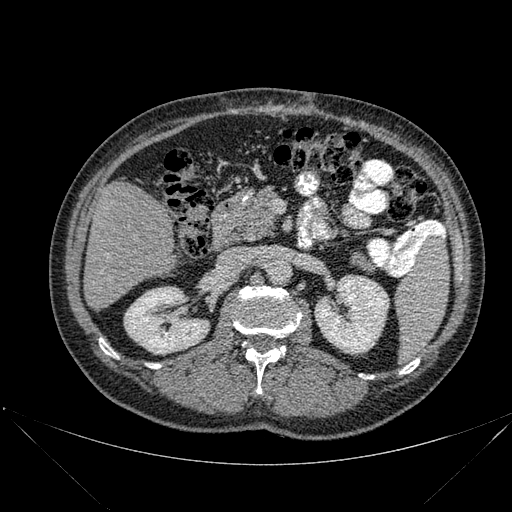

512x512 px | CT image

2 kidney regions appear at (left=124, top=287, right=208, bottom=353), (left=315, top=275, right=388, bottom=353). 6 bone regions are located at (left=99, top=338, right=118, bottom=357), (left=399, top=359, right=419, bottom=374), (left=232, top=286, right=301, bottom=337), (left=359, top=374, right=373, bottom=378), (left=148, top=364, right=160, bottom=368), (left=246, top=346, right=285, bottom=393). The liver is at (left=84, top=182, right=173, bottom=308).